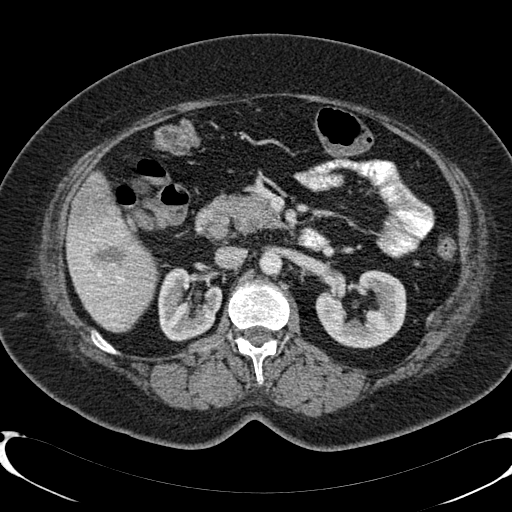
512x512, Computed tomography
kidney: bbox(306, 259, 405, 347); bbox(157, 265, 221, 341) | hepatic lesion: bbox(71, 175, 112, 217); bbox(91, 245, 127, 266) | liver: bbox(66, 198, 155, 331)